CT scan slice, Slice 544 of 896 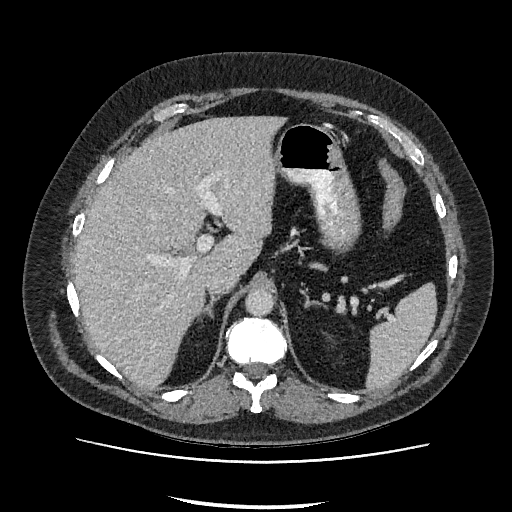

Annotated regions:
* liver: l=76, t=117, r=282, b=388